Brain
FLAIR MR image.
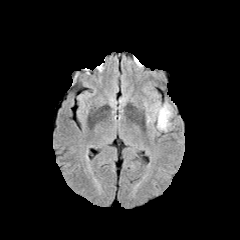
T1-weighted MR.
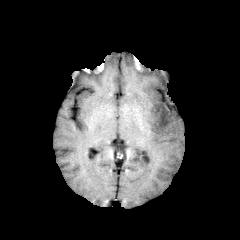
Post-contrast T1-weighted magnetic resonance.
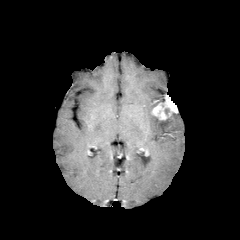
T2-weighted MR.
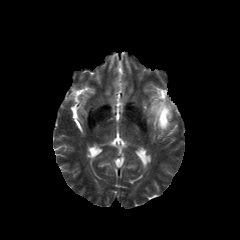
enhancing_tumor:
  - (left=151, top=96, right=177, bottom=120)
edema:
  - (left=157, top=118, right=172, bottom=131)